FLAIR magnetic resonance.
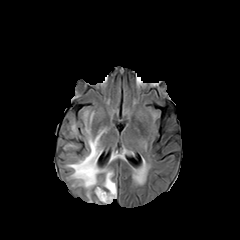
T1-weighted MR.
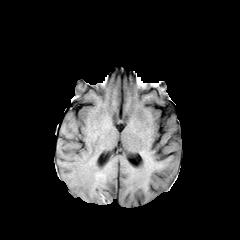
Post-contrast T1-weighted MR.
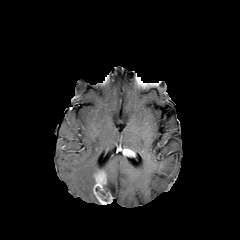
T2-weighted MRI.
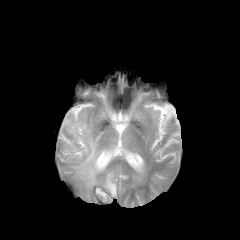
Brain, Image size 240x240
Enhancing tumor: l=96, t=172, r=106, b=190.
Edema: l=108, t=151, r=125, b=163; l=67, t=122, r=116, b=201.
Non-enhancing tumor core: l=95, t=184, r=108, b=202.